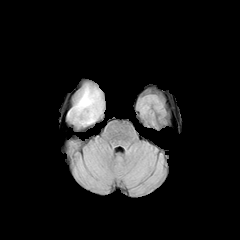
FLAIR magnetic resonance.
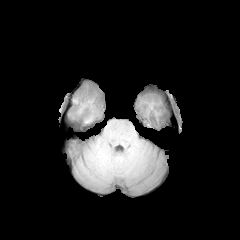
T1-weighted MR image.
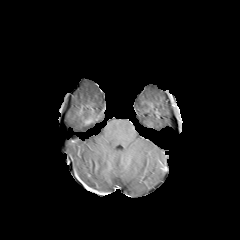
Post-contrast T1-weighted MR.
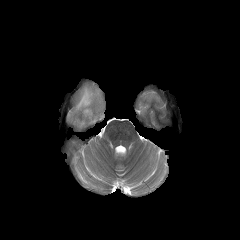
T2-weighted MR.
Image size 240x240
The non-enhancing tumor core lies within <bbox>79, 105, 95, 122</bbox>. The edema is bounded by <bbox>67, 84, 103, 126</bbox>.